FLAIR MRI.
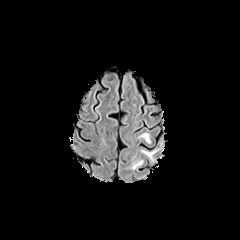
T1-weighted MRI.
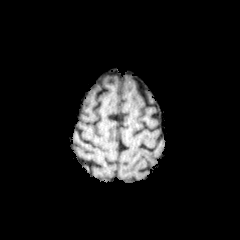
Post-contrast T1-weighted magnetic resonance.
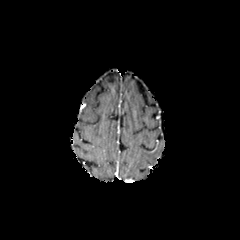
T2-weighted MR image.
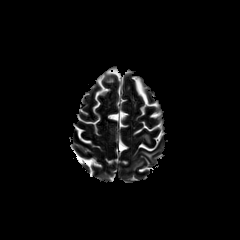
Brain
Edema: bounding box box=[141, 148, 161, 160]; box=[139, 133, 151, 143]; box=[133, 160, 144, 170].